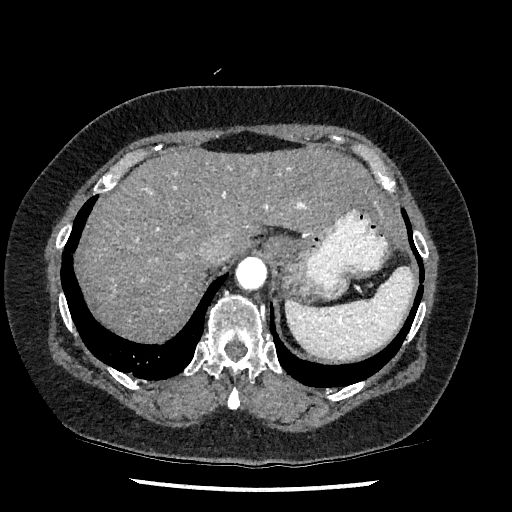

Abdomen | 512x512 | CT image

The liver is at 81 148 403 340.